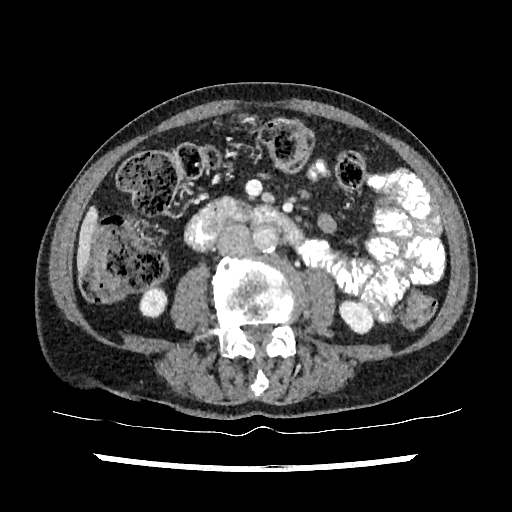

512x512. CT image.

Kidney = [341,303,369,330], [141,290,165,314].
Liver = [77,208,97,270].